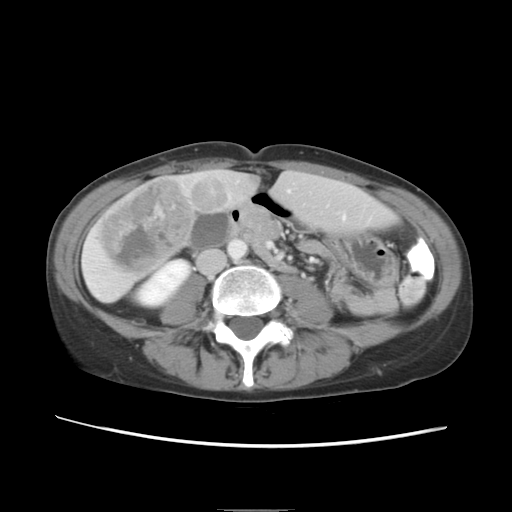

Computed tomography. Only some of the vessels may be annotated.
Annotated regions:
• hepatic vessel: l=89, t=282, r=93, b=284; l=288, t=190, r=289, b=191; l=343, t=215, r=344, b=218; l=228, t=195, r=229, b=196
• liver tumor: l=94, t=179, r=194, b=274